Field of view 442x442 mm; Abdomen; CT image; 512x512
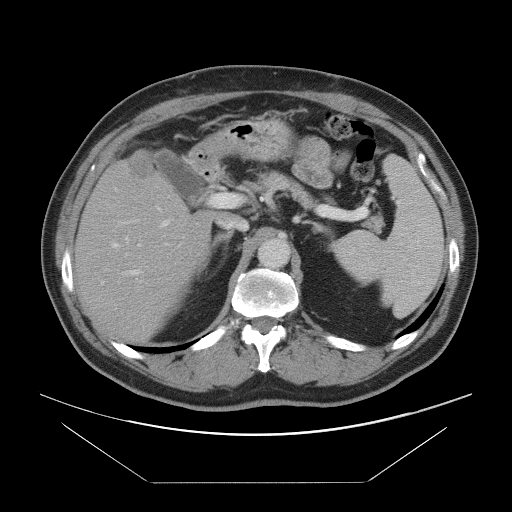
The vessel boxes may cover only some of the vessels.
hepatic_vessel:
  - l=125, t=270, r=138, b=274
  - l=158, t=207, r=160, b=209
  - l=122, t=221, r=128, b=222
  - l=162, t=220, r=168, b=225
liver_tumor:
  - l=129, t=157, r=154, b=179